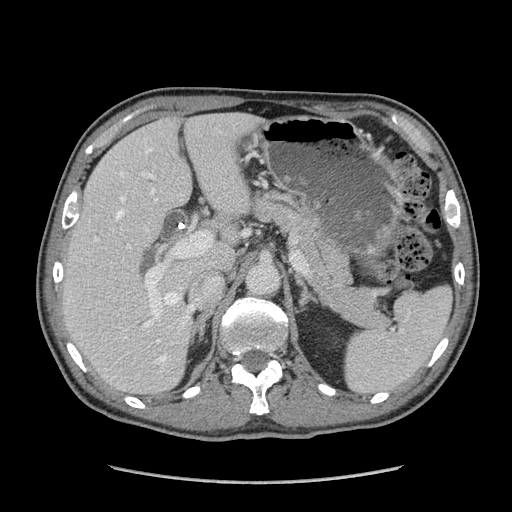
CT slice
Annotated regions:
- pancreas: [x1=250, y1=188, x2=389, y2=330]